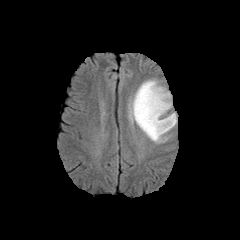
FLAIR MR.
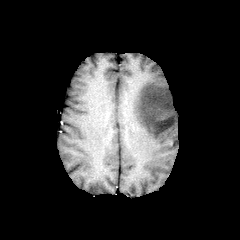
Same slice, T1-weighted MR image.
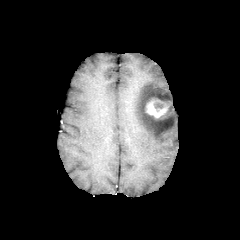
Post-contrast T1-weighted MRI.
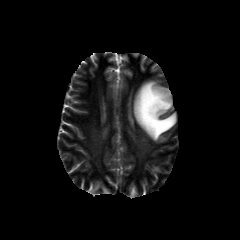
T2-weighted magnetic resonance of the same slice.
Head.
Edema: bounding box rect(130, 78, 176, 143).
Enhancing tumor: bounding box rect(146, 99, 171, 118).